Brain
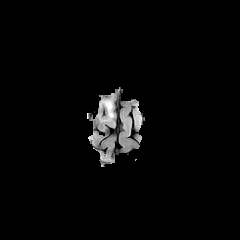
FLAIR MR.
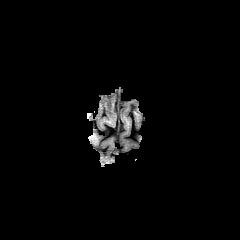
T1-weighted MR.
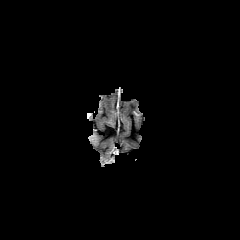
Post-contrast T1-weighted MRI.
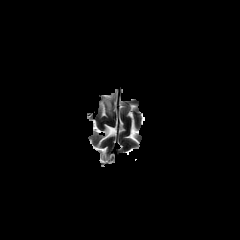
Same slice, T2-weighted magnetic resonance.
Edema: left=99, top=95, right=114, bottom=121.